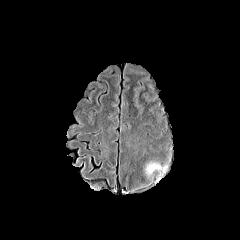
FLAIR MRI.
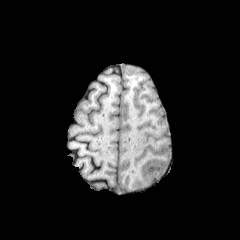
T1-weighted MR of the same slice.
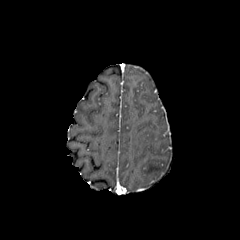
Same slice, post-contrast T1-weighted magnetic resonance.
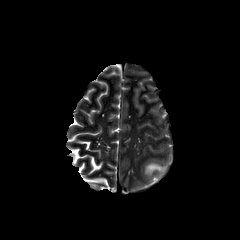
Same slice, T2-weighted MR image.
Annotated regions:
- edema: <box>146,163,165,173</box>